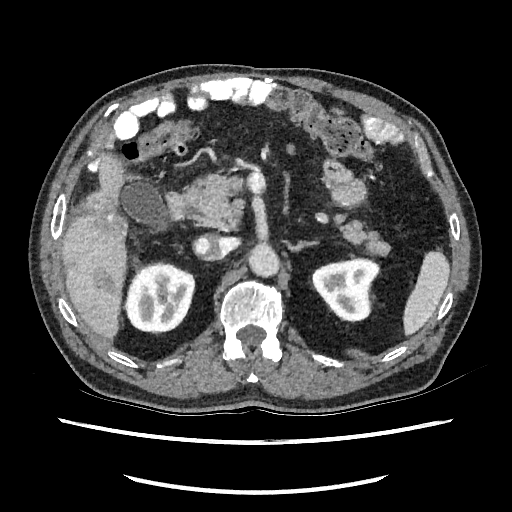

Liver. CT image.

The liver lies within 62 155 126 338. 2 focal liver lesion regions are located at 93 268 116 293, 95 201 126 237. 2 kidney regions are located at 312 258 379 321, 123 262 194 333.